Slice 70 of 155, Head
FLAIR MRI.
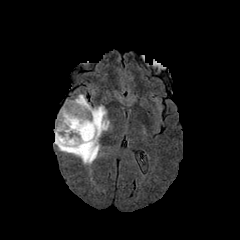
T1-weighted MR image.
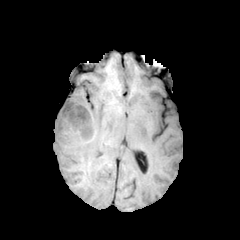
Post-contrast T1-weighted MR.
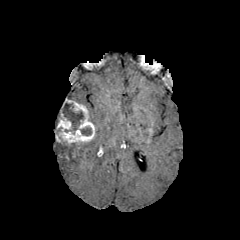
T2-weighted MRI.
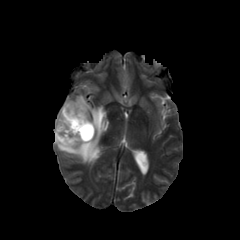
{"non-enhancing_tumor_core": ["(left=62, top=103, right=92, bottom=136)"], "edema": ["(left=54, top=93, right=110, bottom=165)"], "enhancing_tumor": ["(left=55, top=99, right=94, bottom=143)"]}